FLAIR magnetic resonance.
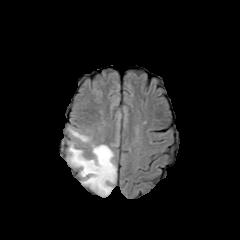
T1-weighted MR.
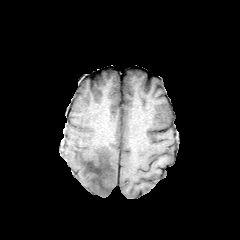
Post-contrast T1-weighted MRI.
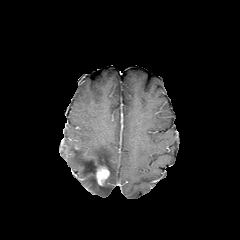
T2-weighted magnetic resonance.
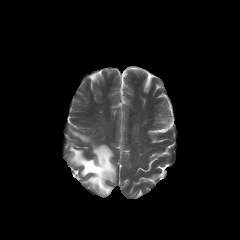
Enhancing tumor = [95, 166, 109, 185].
Non-enhancing tumor core = [84, 160, 112, 183], [98, 181, 109, 191].
Edema = [67, 127, 117, 196].